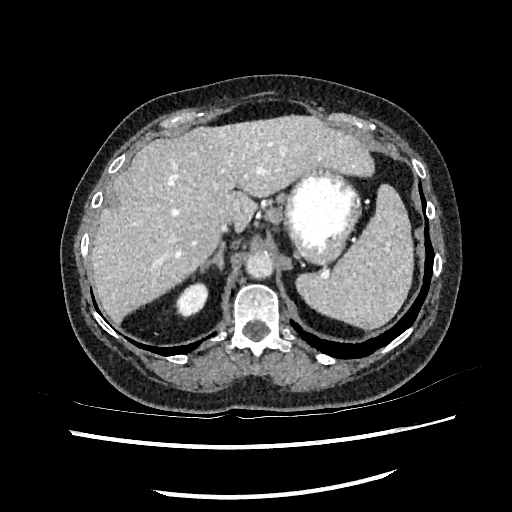 Abdomen; CT scan slice; 512x512

<segmentation>
  <liver>90:115:374:324</liver>
  <kidney>178:285:206:315</kidney>
</segmentation>